Field of view 240x240 mm, Brain
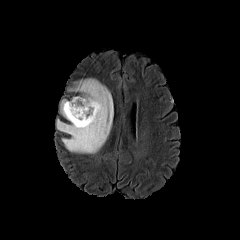
FLAIR MR.
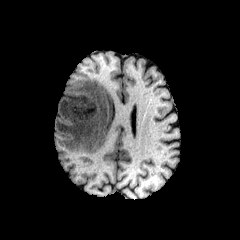
T1-weighted MR.
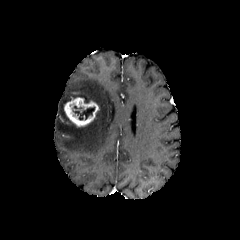
Post-contrast T1-weighted magnetic resonance of the same slice.
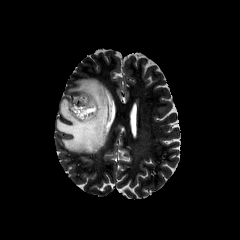
T2-weighted MR image.
<segmentation>
  <edema><box>55,78,113,153</box>, <box>60,99,68,119</box></edema>
  <non-enhancing_tumor_core><box>74,107,95,120</box></non-enhancing_tumor_core>
  <enhancing_tumor><box>64,97,99,127</box></enhancing_tumor>
</segmentation>